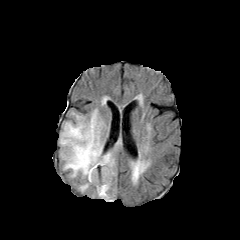
FLAIR MRI.
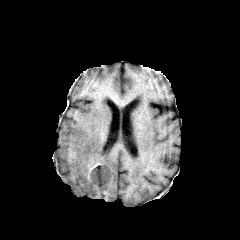
T1-weighted magnetic resonance.
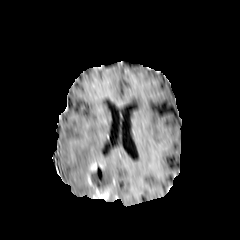
Post-contrast T1-weighted MRI of the same slice.
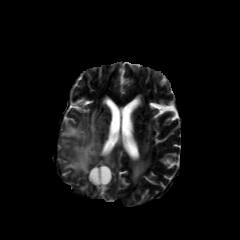
Same slice, T2-weighted MRI.
2 edema regions are bounded by 133,162,143,176; 60,109,115,192. The non-enhancing tumor core is at 89,163,111,194. 2 enhancing tumor regions are bounded by 90,162,96,171; 96,189,107,197.